FLAIR MR.
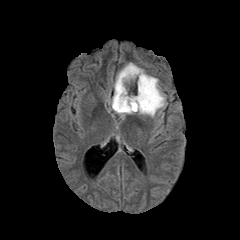
T1-weighted MRI.
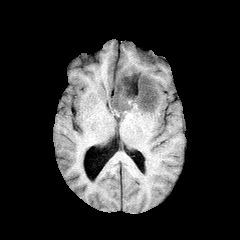
Post-contrast T1-weighted magnetic resonance.
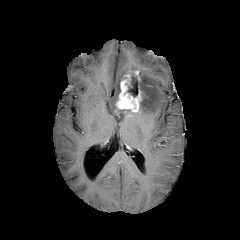
T2-weighted magnetic resonance.
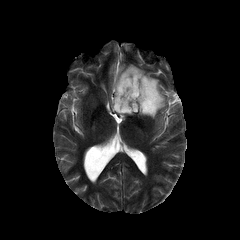
Enhancing tumor — x1=115, y1=74, x2=142, y2=111.
Non-enhancing tumor core — x1=127, y1=72, x2=154, y2=111.
Edema — x1=108, y1=62, x2=167, y2=121.